FLAIR MR image.
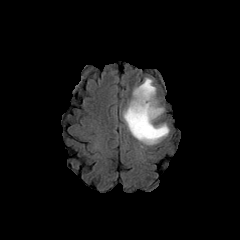
T1-weighted MRI.
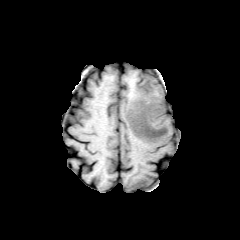
Post-contrast T1-weighted MRI.
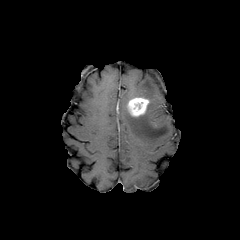
T2-weighted MR.
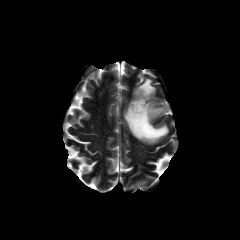
Brain | Image size 240x240
Enhancing tumor: bounding box <box>127,96,149,116</box>.
Edema: bounding box <box>123,78,169,144</box>.